Field of view 200x200 mm. Prostate. Image size 320x320.
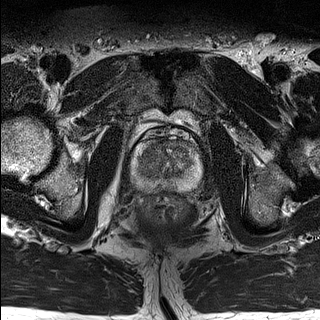
T2-weighted MR.
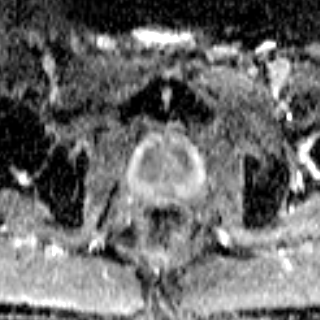
Same slice, ADC MR.
The prostate peripheral zone is at bbox(132, 140, 201, 192). The prostate transition zone is bounded by bbox(140, 139, 191, 178).